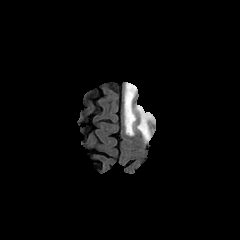
FLAIR MRI.
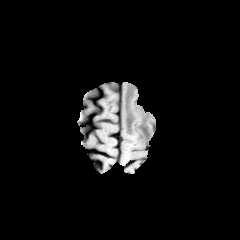
T1-weighted magnetic resonance.
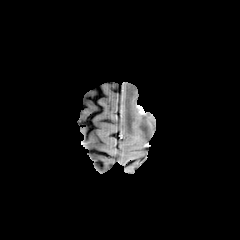
Post-contrast T1-weighted MRI.
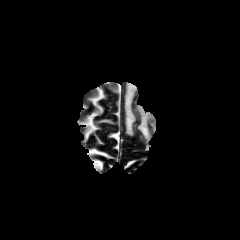
T2-weighted MR image.
Enhancing tumor at region(136, 104, 146, 114).
Edema at region(123, 82, 155, 143).